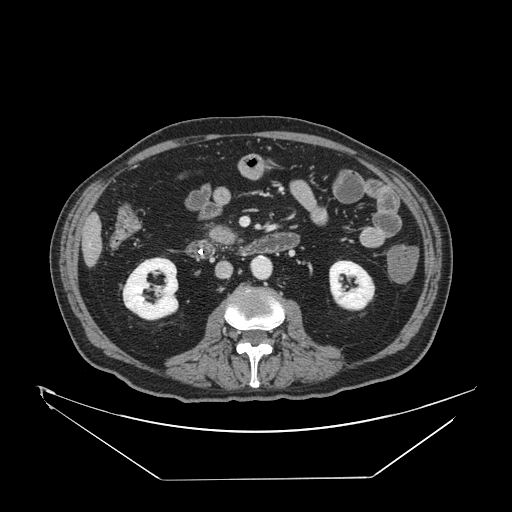 Computed tomography | Image size 512x512
The pancreatic tumor is bounded by box=[210, 228, 234, 243]. The pancreas lies within box=[204, 222, 239, 249].